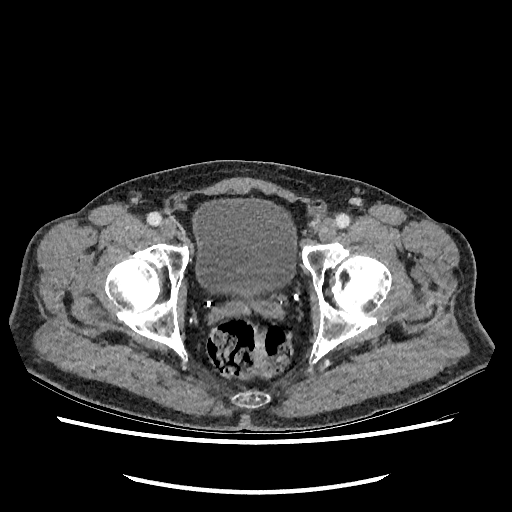
CT slice

The urinary bladder lies within {"x1": 192, "y1": 198, "x2": 296, "y2": 299}.